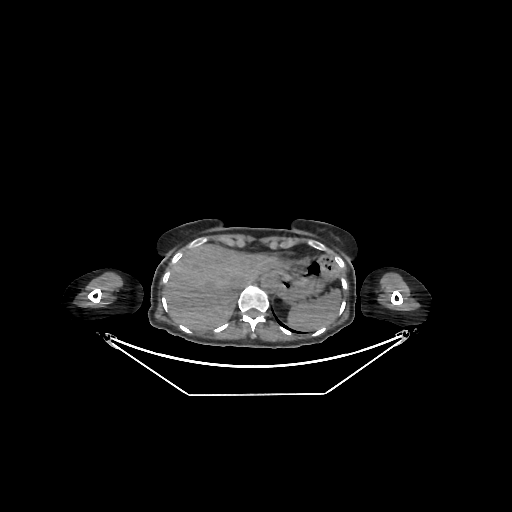 Computed tomography
<segmentation>
  <liver>164, 245, 281, 330</liver>
</segmentation>